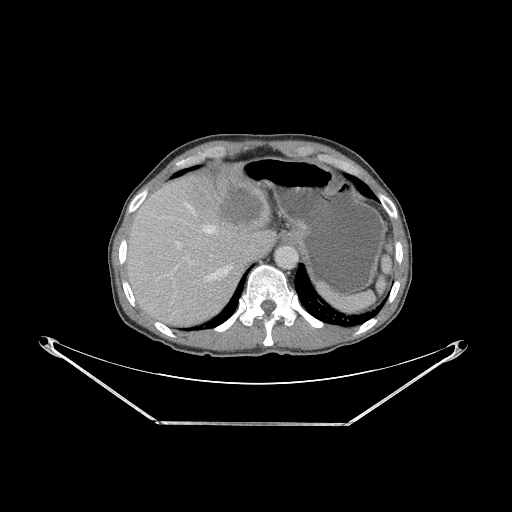

CT image

The hepatic lesion appears at (222,181,262,224). The liver appears at (128,163,274,327). 9 bone regions are bounded by (119,240,126,263), (381,199,396,217), (155,322,174,336), (129,190,146,211), (123,282,134,305), (389,281,399,302), (396,242,402,262), (215,265,322,345), (356,319,376,333). 3 lung regions appear at (294,266,375,326), (204,279,243,327), (354,183,373,198).